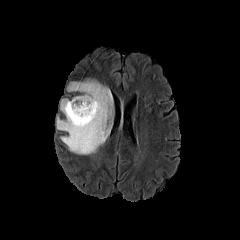
FLAIR MR.
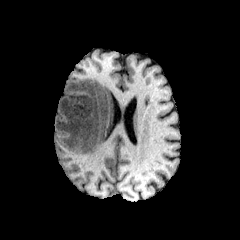
T1-weighted MR.
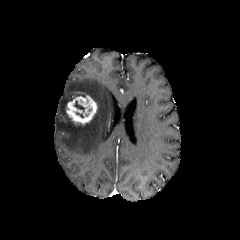
Post-contrast T1-weighted MR image of the same slice.
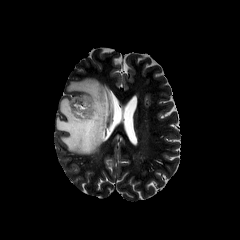
T2-weighted MR image.
<segmentation>
  <edema><bbox>55, 78, 113, 154</bbox></edema>
  <enhancing_tumor><bbox>66, 95, 97, 125</bbox></enhancing_tumor>
</segmentation>